Slice index 42, Computed tomography

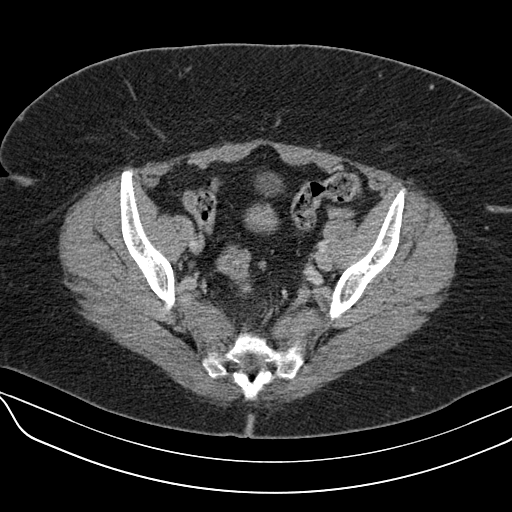 <segmentation>
  <colon_tumor>{"x1": 218, "y1": 248, "x2": 250, "y2": 279}</colon_tumor>
</segmentation>